FLAIR MR image.
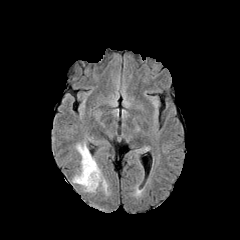
T1-weighted MR image.
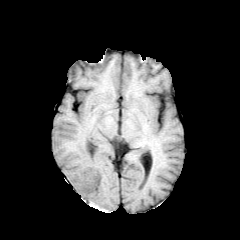
Post-contrast T1-weighted MR.
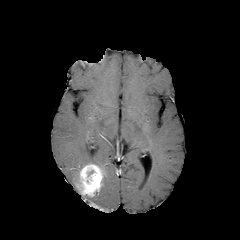
T2-weighted MR image.
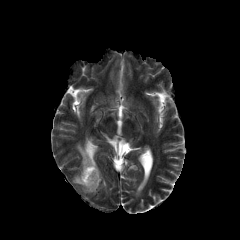
- enhancing tumor: x1=73 y1=163 x2=102 y2=195
- edema: x1=76 y1=143 x2=96 y2=168